FLAIR magnetic resonance.
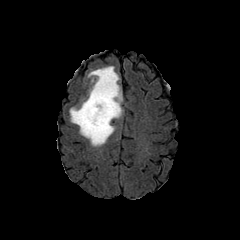
T1-weighted MRI.
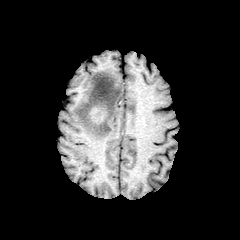
Post-contrast T1-weighted MR image.
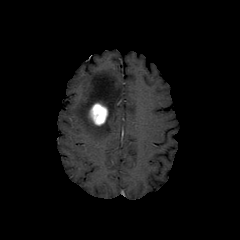
T2-weighted MR image.
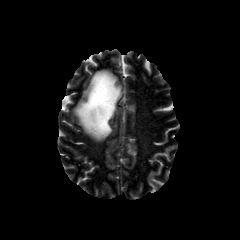
240x240 px | Brain
The enhancing tumor appears at [88, 102, 108, 126]. The edema is bounded by [69, 66, 123, 147].